Slice 74 of 155. Brain.
FLAIR magnetic resonance.
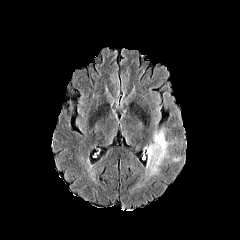
T1-weighted MR.
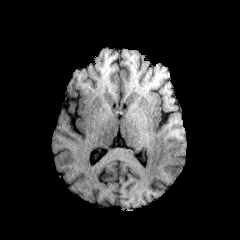
Post-contrast T1-weighted MRI.
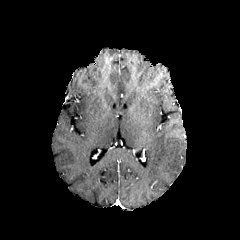
T2-weighted MR image.
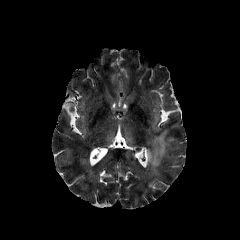
Findings:
• edema: l=144, t=129, r=169, b=175